CT image | Abdomen

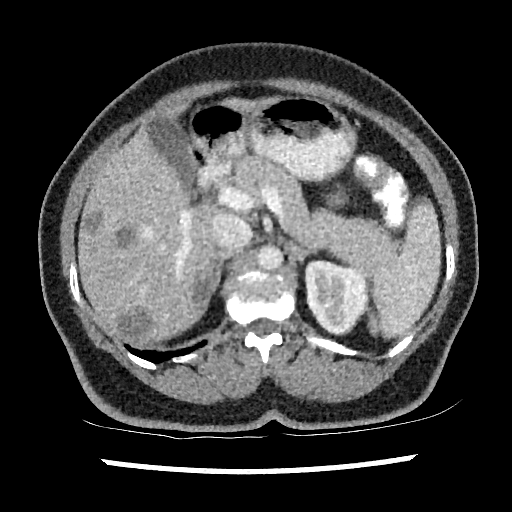 liver: [78, 127, 215, 342], [165, 102, 184, 119], [225, 100, 255, 111] | focal liver lesion: [193, 275, 210, 308], [117, 310, 150, 342], [82, 212, 100, 231], [115, 227, 134, 247] | kidney: [306, 261, 366, 333]